Field of view 381 mm wide, 0.80 mm slice spacing | CT slice 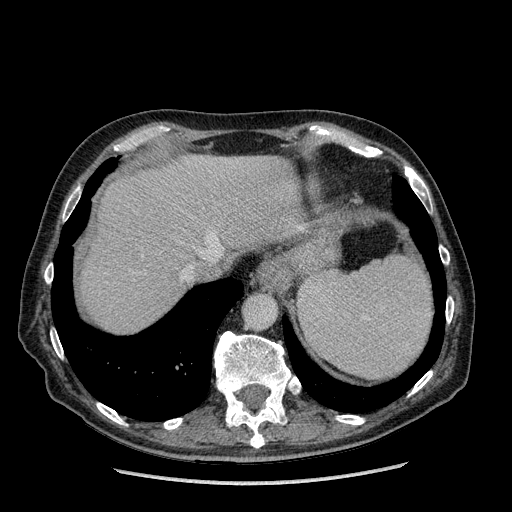

- liver: rect(81, 155, 292, 333)